Image size 512x512, CT image, Slice index 110 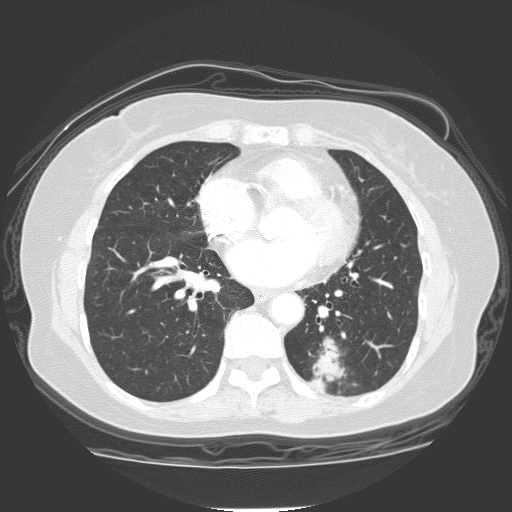 Lung tumor at [308,338,343,392].